Slice index 96
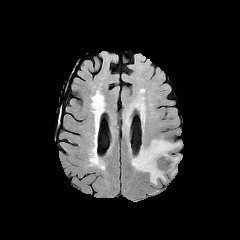
FLAIR MR.
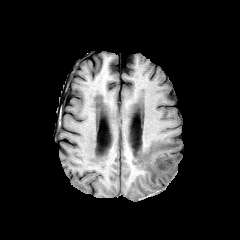
T1-weighted MR image of the same slice.
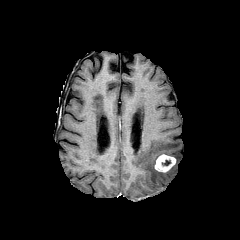
Post-contrast T1-weighted magnetic resonance of the same slice.
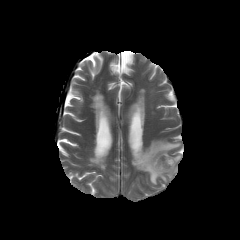
T2-weighted magnetic resonance of the same slice.
The edema is bounded by box(131, 140, 180, 184). The enhancing tumor is bounded by box(153, 153, 175, 173).